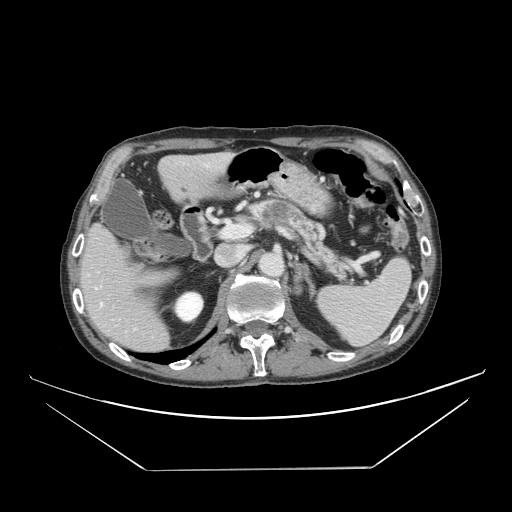 CT scan slice
Segmented structures:
- pancreatic tumor: 263 202 292 220
- pancreas: 245 197 351 282